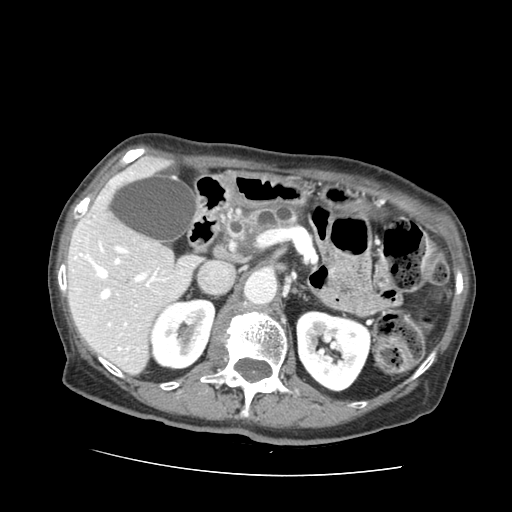
CT slice.

pancreas: <bbox>227, 206, 297, 242</bbox>